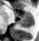

Medial temporal lobe | Magnetic resonance
The anterior hippocampus is bounded by [16,13,32,18]. The posterior hippocampus lies within [17,19,32,27].